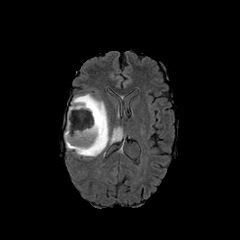
FLAIR magnetic resonance.
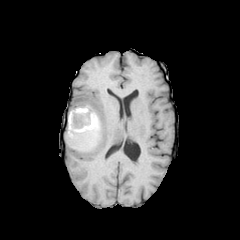
T1-weighted magnetic resonance of the same slice.
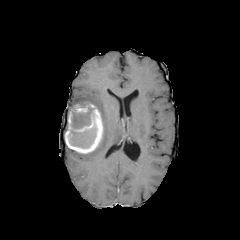
Post-contrast T1-weighted magnetic resonance.
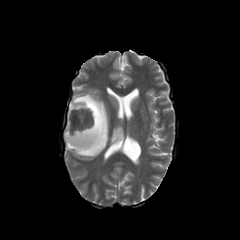
T2-weighted MR image.
2 enhancing tumor regions are located at (74,104,89,112), (64,104,103,153). The edema appears at (68,93,123,157). The non-enhancing tumor core lies within (69,101,95,145).